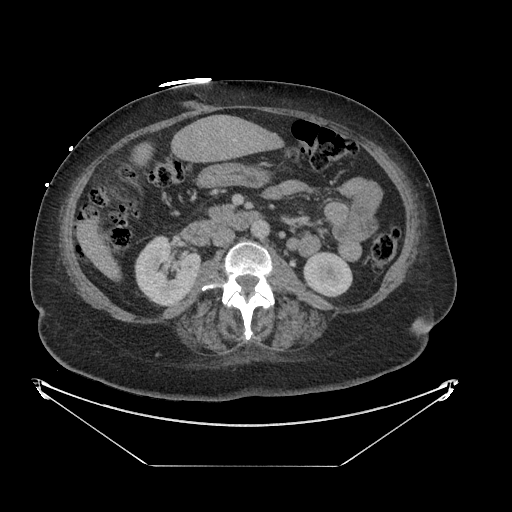

CT image
* pancreas: bbox(210, 205, 234, 222)